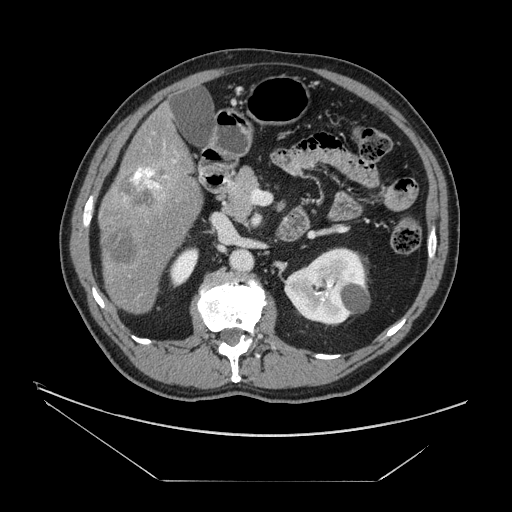
Abdomen; Image size 512x512; CT slice
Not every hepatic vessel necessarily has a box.
<segmentation>
  <liver_tumor>[105, 229, 138, 266], [118, 167, 170, 208]</liver_tumor>
</segmentation>